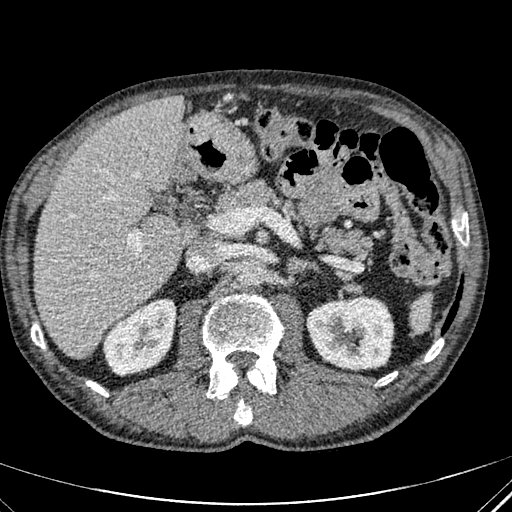 Image size 512x512. CT.

focal liver lesion: bbox(163, 97, 172, 105) | liver: bbox(35, 95, 195, 358) | kidney: bbox(104, 300, 175, 374); bbox(308, 298, 392, 368)